CT. Abdomen. Slice 326/856.
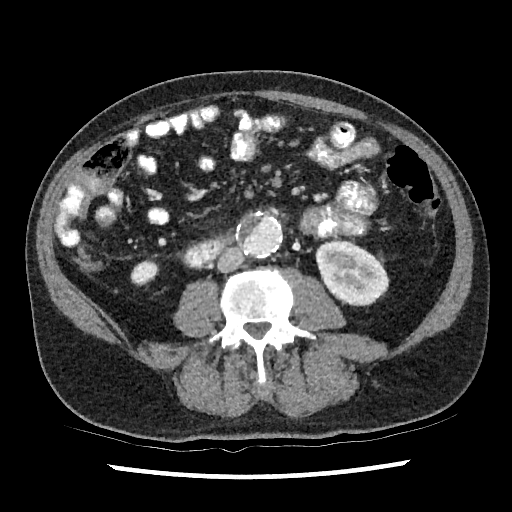 Annotated regions:
- kidney: 318 242 388 304, 132 262 156 283